FLAIR magnetic resonance.
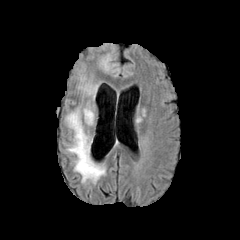
T1-weighted MR.
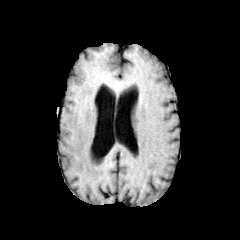
Post-contrast T1-weighted MR image.
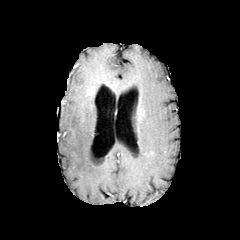
T2-weighted MR.
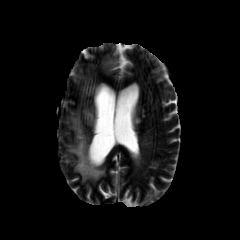
Findings:
* edema: (x1=65, y1=106, x2=105, y2=184), (x1=78, y1=76, x2=98, y2=97)
* non-enhancing tumor core: (x1=86, y1=86, x2=95, y2=94)